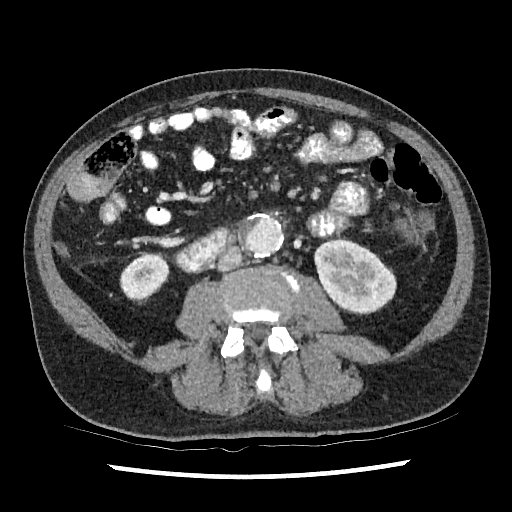

CT
2 kidney regions are located at x1=315 y1=240 x2=395 y2=313, x1=121 y1=254 x2=168 y2=298.